Abdomen; CT; Field of view 497 mm wide, 1.50 mm slice spacing
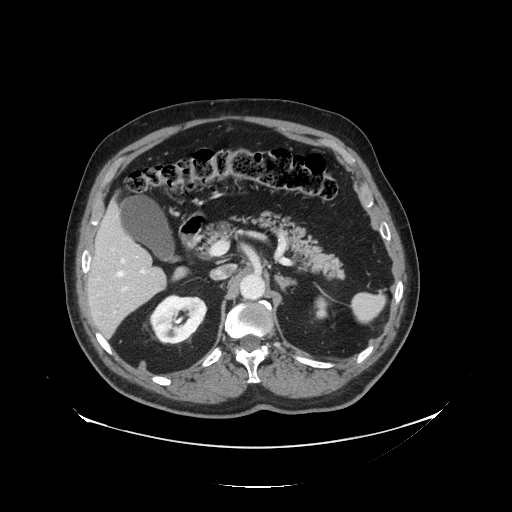 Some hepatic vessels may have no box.
Annotated regions:
• hepatic vessel: [x1=122, y1=259, x2=124, y2=262], [x1=155, y1=269, x2=159, y2=270], [x1=117, y1=271, x2=124, y2=277], [x1=141, y1=270, x2=145, y2=273], [x1=122, y1=288, x2=126, y2=290]